FLAIR MR image.
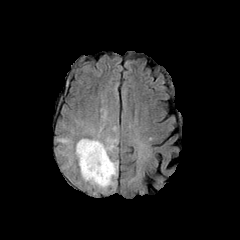
T1-weighted magnetic resonance.
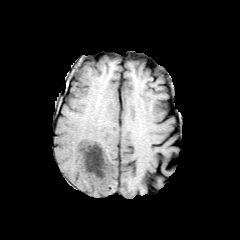
Post-contrast T1-weighted MR.
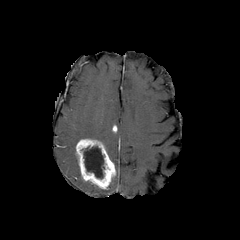
T2-weighted MR image.
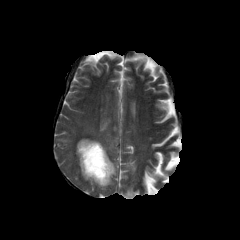
Brain.
{"enhancing_tumor": ["region(75, 139, 116, 189)"], "non-enhancing_tumor_core": ["region(83, 146, 105, 179)"], "edema": ["region(54, 104, 119, 195)"]}